Field of view 240 mm wide, 1.00 mm slice spacing.
FLAIR magnetic resonance.
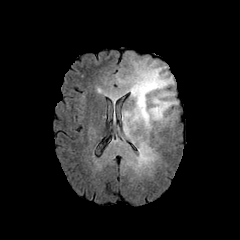
T1-weighted magnetic resonance.
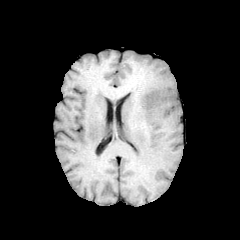
Post-contrast T1-weighted MR image.
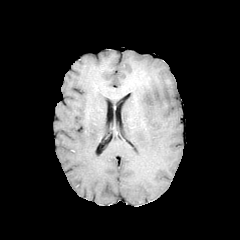
T2-weighted MR image.
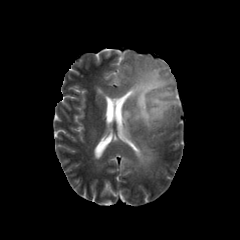
Findings:
- non-enhancing tumor core: bbox(128, 72, 149, 113); bbox(145, 90, 165, 100); bbox(127, 109, 143, 121)
- edema: bbox(109, 62, 176, 136); bbox(137, 143, 152, 164)